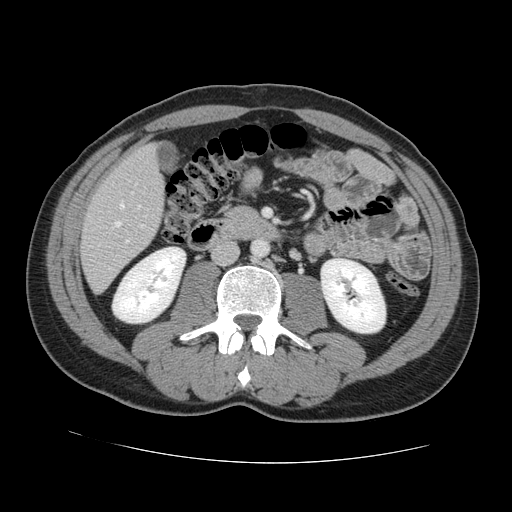
Computed tomography, Abdomen
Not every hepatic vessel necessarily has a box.
Hepatic vessel = region(109, 268, 110, 270); region(137, 205, 140, 208); region(119, 203, 123, 208); region(114, 222, 119, 226); region(126, 240, 128, 241); region(139, 224, 142, 226).